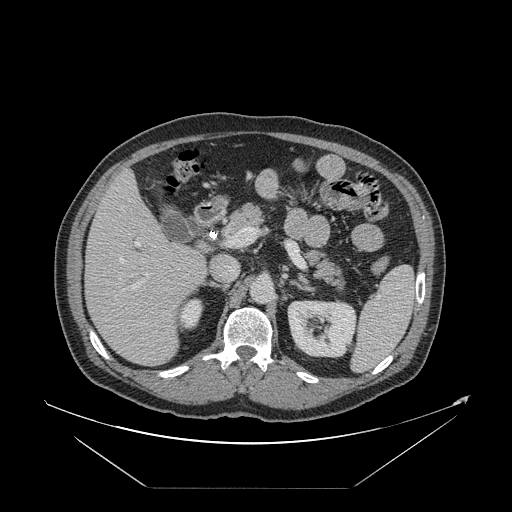

512x512; Computed tomography

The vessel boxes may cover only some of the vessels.
Hepatic vessel: bbox(144, 273, 148, 276); bbox(119, 258, 123, 262); bbox(227, 234, 236, 246); bbox(136, 242, 138, 246); bbox(130, 283, 139, 288); bbox(123, 289, 125, 291).